MR image | Slice 18/41 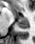

posterior hippocampus: rect(17, 19, 28, 28) | anterior hippocampus: rect(12, 12, 16, 17); rect(19, 17, 26, 18)